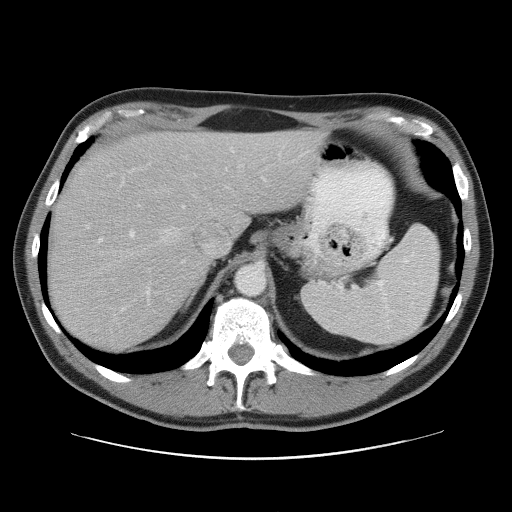

CT slice. 512x512 px.

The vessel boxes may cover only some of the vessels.
<segmentation>
  <hepatic_vessel>rect(225, 169, 226, 170); rect(159, 228, 178, 243); rect(230, 148, 233, 152); rect(145, 288, 149, 301); rect(121, 179, 123, 184); rect(129, 170, 132, 171); rect(85, 226, 88, 228); rect(238, 171, 242, 172); rect(181, 205, 185, 208); rect(199, 197, 200, 201); rect(129, 231, 133, 237); rect(261, 177, 264, 180); rect(98, 238, 102, 242)</hepatic_vessel>
</segmentation>